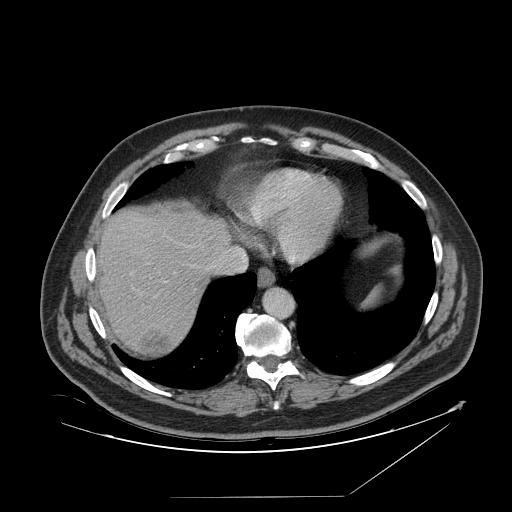

CT | 512x512 px
The spleen is bounded by <bbox>363, 288, 383, 309</bbox>.